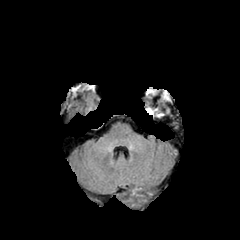
FLAIR magnetic resonance.
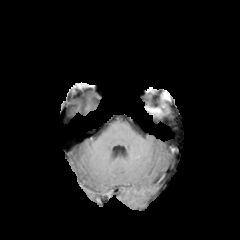
T1-weighted MR image.
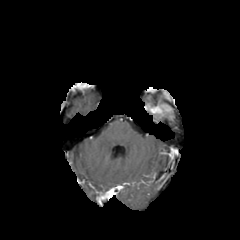
Same slice, post-contrast T1-weighted MR image.
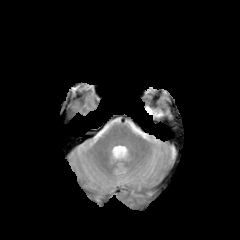
Same slice, T2-weighted magnetic resonance.
240x240
enhancing_tumor:
  - {"x1": 147, "y1": 108, "x2": 161, "y2": 113}